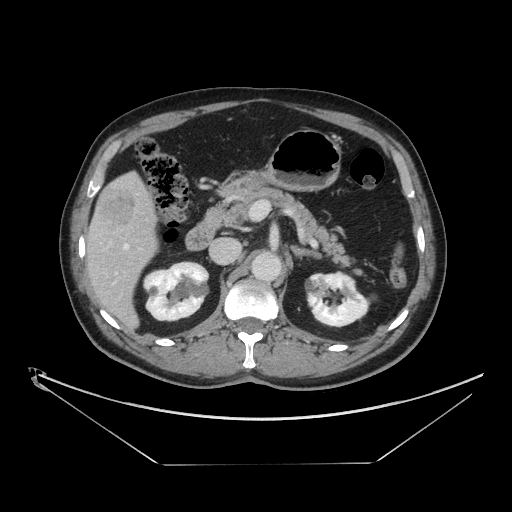 CT image; 512x512 px; Abdomen

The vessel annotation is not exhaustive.
2 hepatic vessel regions appear at box(115, 272, 117, 275); box(124, 245, 128, 248). The liver tumor is located at box(96, 186, 136, 228).